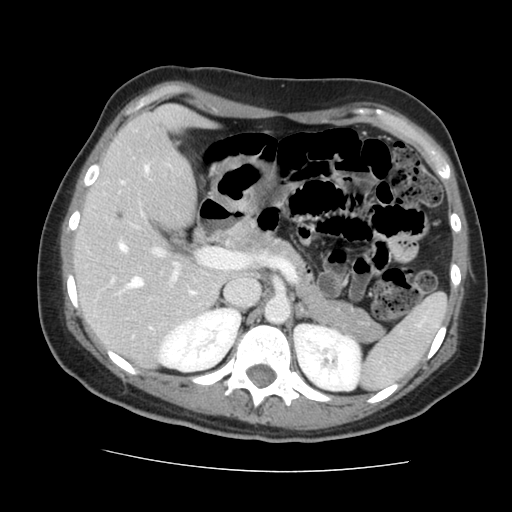 Computed tomography. Image size 512x512. Liver. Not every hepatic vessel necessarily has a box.
Hepatic vessel: l=172, t=264, r=177, b=280; l=127, t=278, r=141, b=287; l=153, t=249, r=162, b=255; l=111, t=280, r=112, b=282; l=119, t=244, r=125, b=250.